Field of view 36 mm wide, 1.00 mm slice spacing; Slice 16/43; MRI 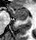

posterior hippocampus: 16, 19, 25, 20 | anterior hippocampus: 8, 7, 28, 18